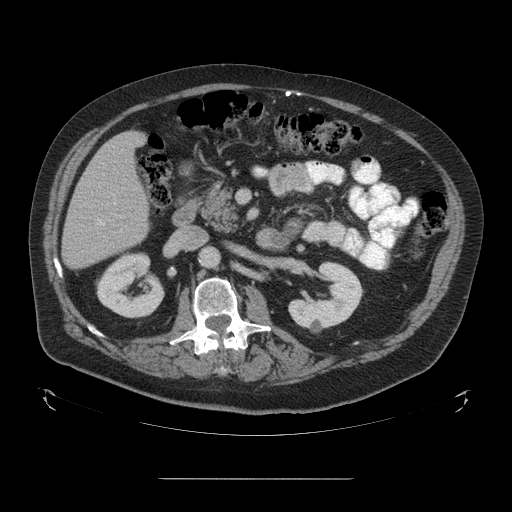

CT slice. Liver. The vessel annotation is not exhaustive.
{"hepatic_vessel": ["box=[96, 218, 105, 225]", "box=[113, 214, 124, 218]", "box=[109, 192, 116, 204]", "box=[120, 226, 126, 232]"]}